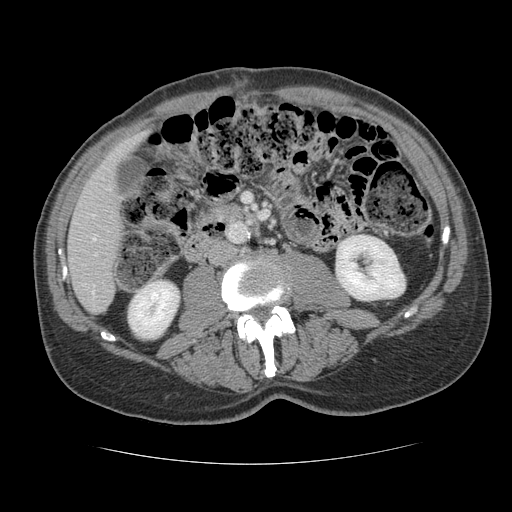

Abdomen | Computed tomography
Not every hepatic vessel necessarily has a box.
hepatic_vessel:
  - region(93, 235, 95, 239)
  - region(93, 285, 94, 286)
  - region(91, 214, 93, 215)
  - region(94, 253, 96, 254)
  - region(92, 288, 94, 296)